CT.

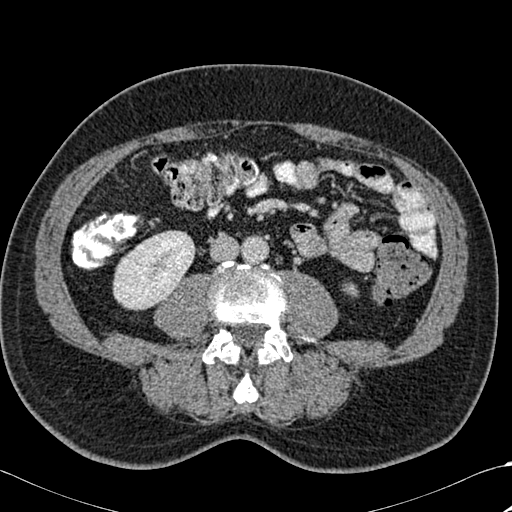

bone:
  - [202, 261, 292, 403]
kidney:
  - [114, 231, 194, 308]